Slice 76/155 | Brain
FLAIR MRI.
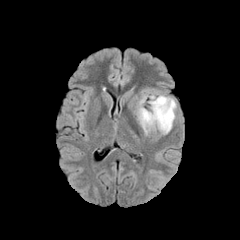
T1-weighted MR image.
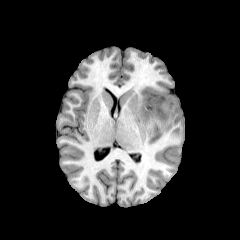
Post-contrast T1-weighted MR.
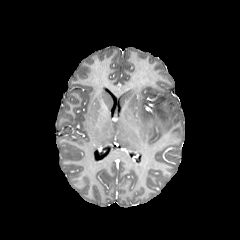
T2-weighted MRI.
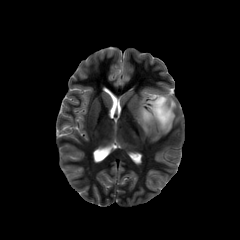
non-enhancing tumor core: [145,99,163,118] | edema: [135,89,176,135]